FLAIR MR.
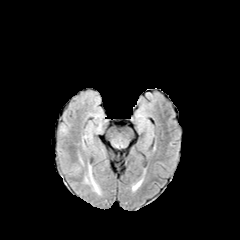
T1-weighted magnetic resonance.
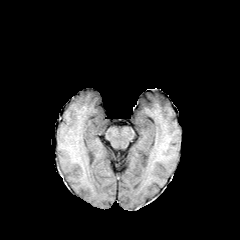
Post-contrast T1-weighted MR image.
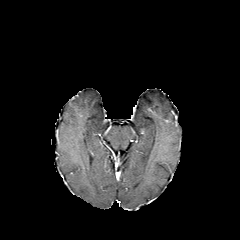
T2-weighted MR image.
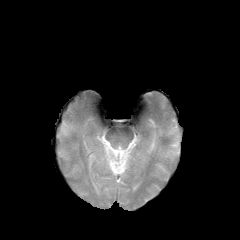
<segmentation>
  <edema>left=85, top=164, right=100, bottom=194</edema>
</segmentation>